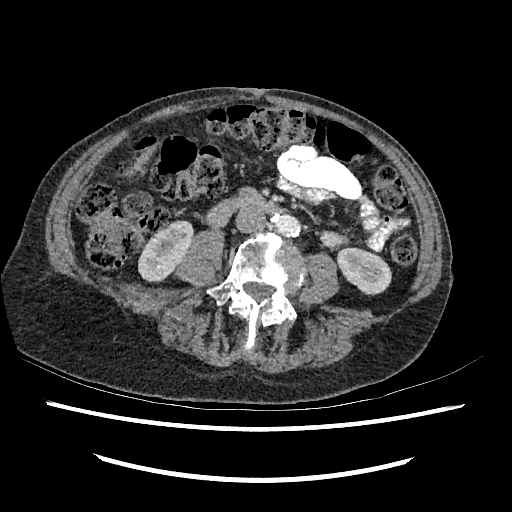 Liver | CT slice
Kidney = 337, 248, 390, 293; 139, 223, 192, 280.
Liver = 134, 145, 156, 170.